Magnetic resonance. Hippocampus. Field of view 36 mm wide, 1.00 mm slice spacing.

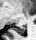 The posterior hippocampus appears at x1=12 y1=26 x2=25 y2=34.